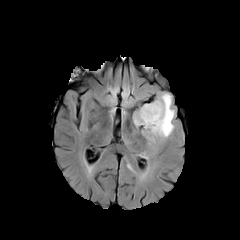
FLAIR magnetic resonance.
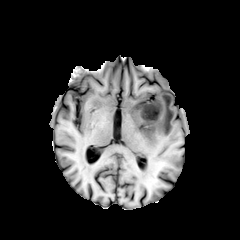
T1-weighted MR of the same slice.
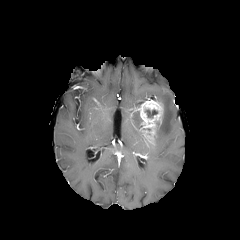
Same slice, post-contrast T1-weighted magnetic resonance.
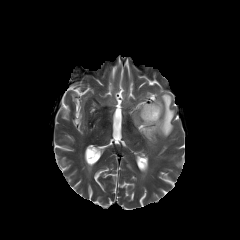
T2-weighted MR of the same slice.
Enhancing tumor: bounding box [137, 100, 162, 134].
Non-enhancing tumor core: bounding box [145, 110, 157, 117].
Edema: bounding box [155, 92, 174, 137], [133, 112, 141, 127].